FLAIR MR image.
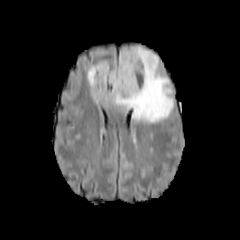
T1-weighted magnetic resonance.
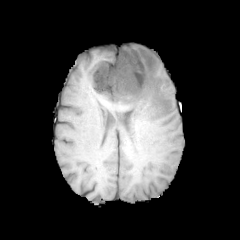
Post-contrast T1-weighted magnetic resonance.
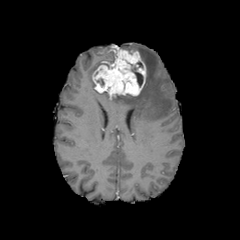
T2-weighted MR.
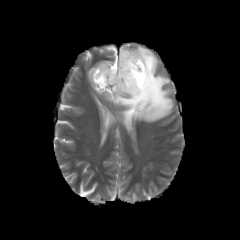
Brain | Image size 240x240
Non-enhancing tumor core: bounding box [x1=131, y1=66, x2=143, y2=86].
Edema: bounding box [x1=87, y1=61, x2=101, y2=92], [x1=101, y1=46, x2=173, y2=122].
Enhancing tumor: bounding box [x1=92, y1=45, x2=146, y2=96].